CT; Slice 100/141; 512x512

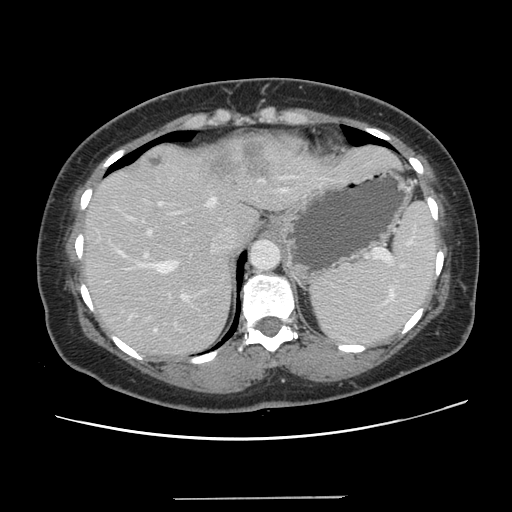
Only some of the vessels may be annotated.
2 liver tumor regions appear at (left=148, top=156, right=163, bottom=167), (left=211, top=143, right=270, bottom=182). 13 hepatic vessel regions are bounded by (left=159, top=202, right=162, bottom=205), (left=130, top=315, right=132, bottom=317), (left=207, top=197, right=215, bottom=205), (left=128, top=217, right=133, bottom=219), (left=280, top=189, right=287, bottom=191), (left=142, top=220, right=143, bottom=221), (left=182, top=294, right=189, bottom=300), (left=116, top=250, right=123, bottom=255), (left=144, top=253, right=147, bottom=256), (left=140, top=261, right=176, bottom=272), (left=154, top=329, right=156, bottom=331), (left=147, top=230, right=151, bottom=234), (left=260, top=179, right=264, bottom=181).